Field of view 240 mm wide, 1.00 mm slice spacing | Head | 240x240 px
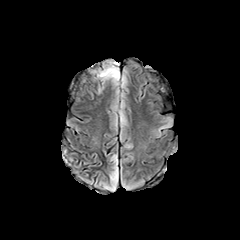
FLAIR MRI.
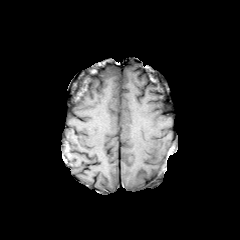
T1-weighted MRI.
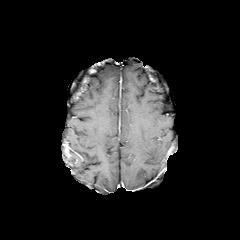
Post-contrast T1-weighted MR.
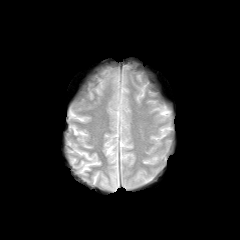
Same slice, T2-weighted MR.
edema:
  - bbox(111, 168, 118, 190)